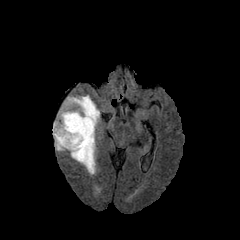
FLAIR MRI.
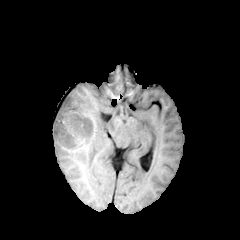
T1-weighted MRI.
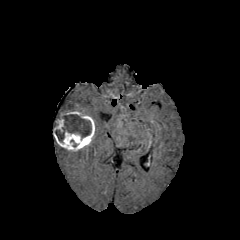
Post-contrast T1-weighted MR of the same slice.
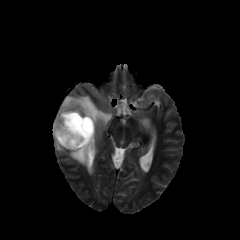
T2-weighted MRI of the same slice.
Brain.
<segmentation>
  <edema>rect(54, 94, 101, 175)</edema>
  <non-enhancing_tumor_core>rect(55, 113, 91, 143); rect(61, 97, 75, 111)</non-enhancing_tumor_core>
  <enhancing_tumor>rect(53, 108, 94, 150)</enhancing_tumor>
</segmentation>